Image width 37 mm; Slice 35 of 46; Magnetic resonance

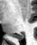 <segmentation>
  <posterior_hippocampus>bbox(14, 34, 23, 39)</posterior_hippocampus>
</segmentation>